512x512, Slice 329/841, Abdomen, Computed tomography

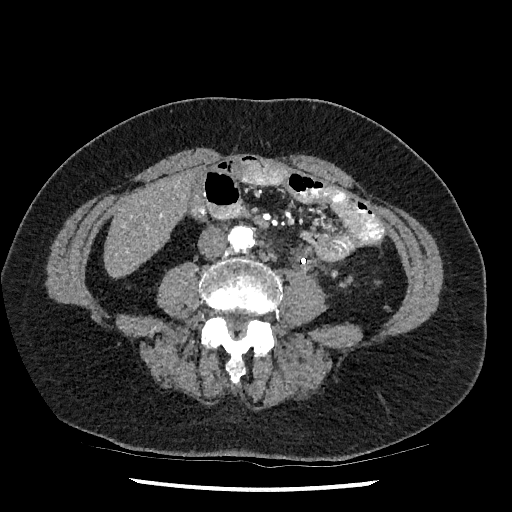
Liver — (left=105, top=170, right=198, bottom=277).